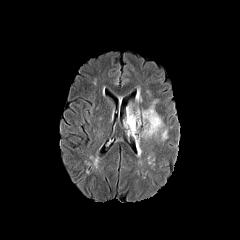
FLAIR MR.
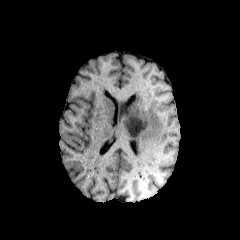
T1-weighted MR image.
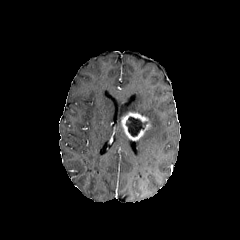
Post-contrast T1-weighted MRI.
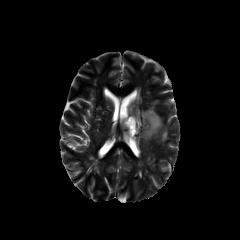
Same slice, T2-weighted MR image.
The enhancing tumor is located at <bbox>122, 113, 151, 141</bbox>. The edema is bounded by <bbox>141, 110, 160, 139</bbox>. The non-enhancing tumor core is bounded by <bbox>126, 117, 145, 136</bbox>.